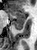

Medial temporal lobe; MRI

Posterior hippocampus at (11,21,24,30).
Anterior hippocampus at (7,10,24,20).